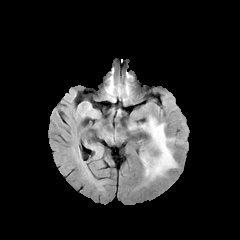
FLAIR MR.
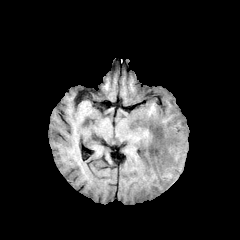
T1-weighted MR image of the same slice.
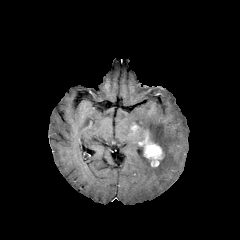
Post-contrast T1-weighted magnetic resonance of the same slice.
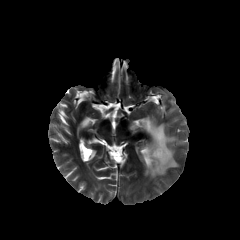
Same slice, T2-weighted MRI.
Brain
Annotated regions:
* enhancing tumor: 144:144:162:166
* edema: 129:115:177:178